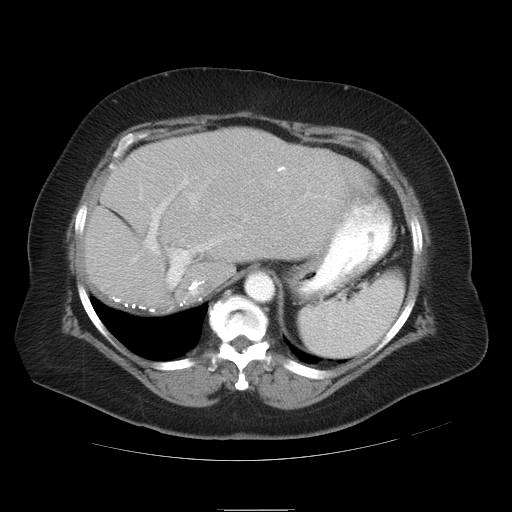 CT image

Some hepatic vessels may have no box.
Hepatic vessel = 166,232,241,287; 132,255,142,263; 293,205,295,215; 238,226,240,228; 144,174,189,256; 184,292,193,298; 212,214,214,216; 243,214,247,221; 193,177,196,177; 186,192,200,208.